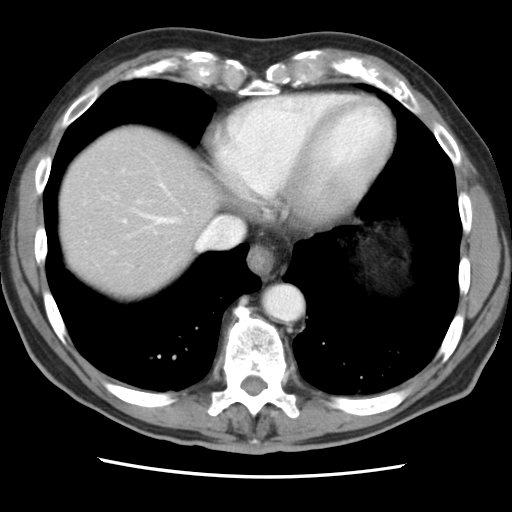

Abdomen | CT image
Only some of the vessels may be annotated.
Hepatic vessel — l=124, t=220, r=126, b=222; l=113, t=251, r=115, b=253; l=161, t=184, r=164, b=187; l=138, t=200, r=141, b=202; l=151, t=216, r=174, b=223.